CT image; Image width 475 mm; Slice 28/51

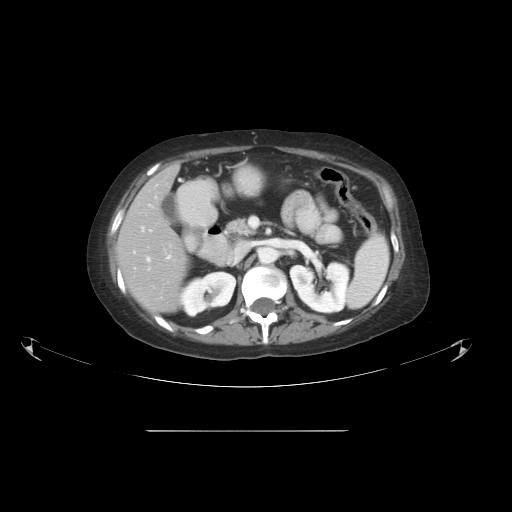

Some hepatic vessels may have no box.
8 hepatic vessel regions are bounded by [141,226,144,231], [166,255,170,258], [133,251,135,253], [148,267,150,269], [155,196,157,198], [148,204,152,207], [149,229,151,231], [147,257,150,261].